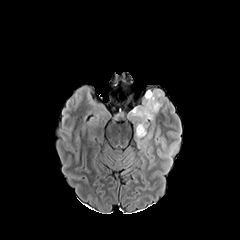
FLAIR magnetic resonance.
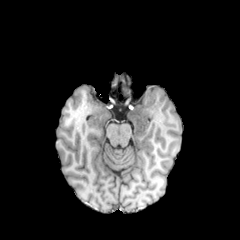
T1-weighted MRI.
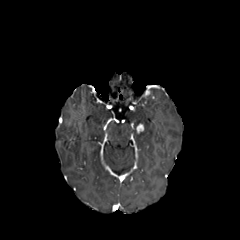
Post-contrast T1-weighted magnetic resonance of the same slice.
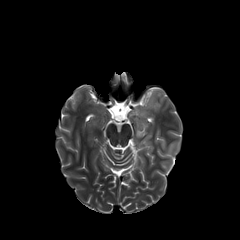
Same slice, T2-weighted MR.
240x240 px
Findings:
• enhancing tumor: (136,124,143,134)
• edema: (128,95,161,151)